512x512 px. Computed tomography. Slice 609 of 896. Liver.

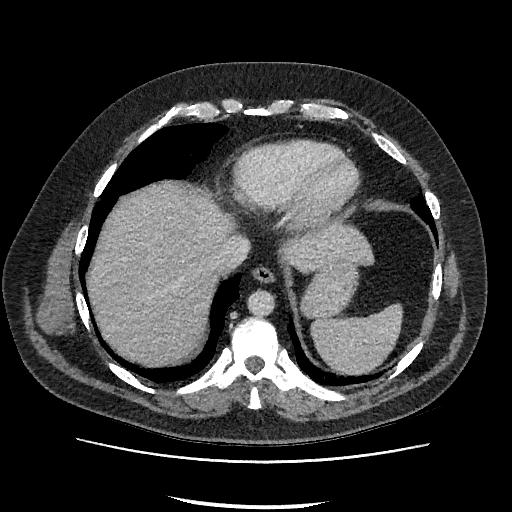
2 liver regions are located at x1=283, y1=225, x2=373, y2=272; x1=88, y1=186, x2=231, y2=363.